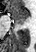

MR | 36x52 px
Posterior hippocampus — rect(18, 23, 22, 24).
Anterior hippocampus — rect(8, 5, 28, 22).